FLAIR magnetic resonance.
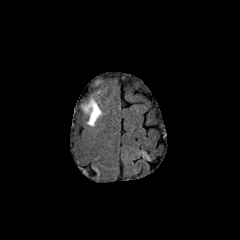
T1-weighted MR image.
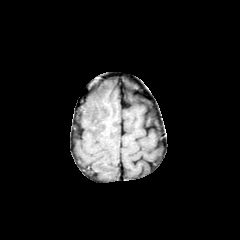
Post-contrast T1-weighted magnetic resonance.
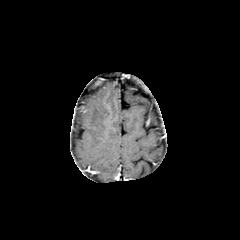
T2-weighted MR.
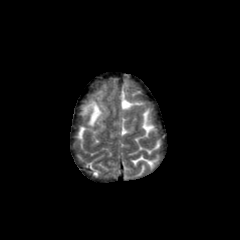
Edema — 84:99:102:126.